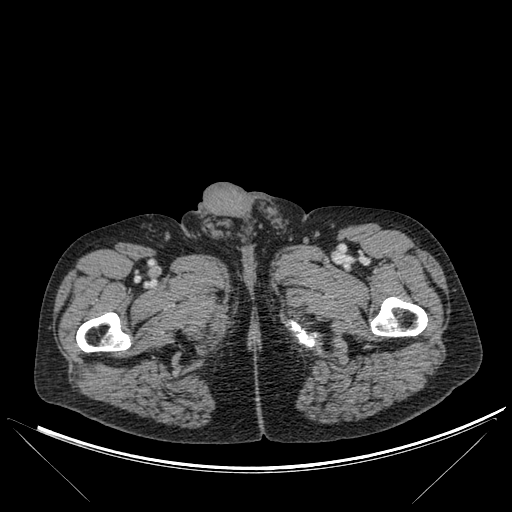 CT image
Annotated regions:
* bone: (76,312,130,352), (284,317,319,346), (371,297,427,336)